512x512 | Field of view 387 mm wide, 0.80 mm slice spacing | CT scan slice | Lower abdomen

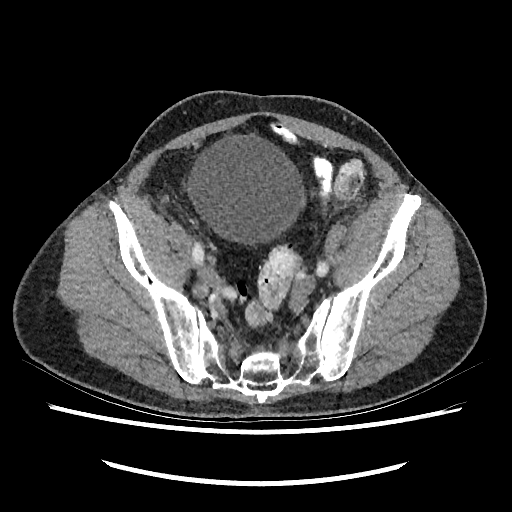

urinary_bladder:
  - [x1=186, y1=133, x2=306, y2=246]